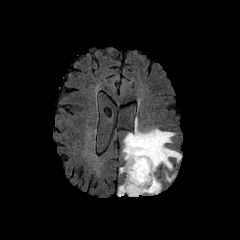
FLAIR MRI.
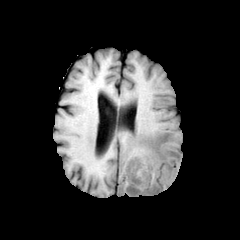
T1-weighted MRI.
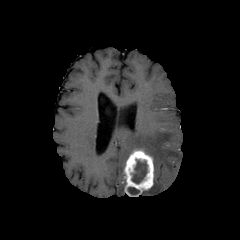
Post-contrast T1-weighted MR.
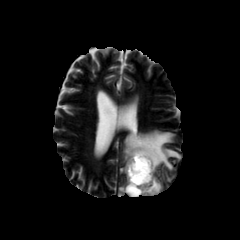
T2-weighted MR image.
Head
Edema at {"x1": 122, "y1": 117, "x2": 181, "y2": 172}, {"x1": 118, "y1": 182, "x2": 125, "y2": 196}, {"x1": 143, "y1": 176, "x2": 162, "y2": 194}, {"x1": 164, "y1": 171, "x2": 174, "y2": 182}.
Enhancing tumor at {"x1": 123, "y1": 148, "x2": 154, "y2": 196}.
Non-enhancing tumor core at {"x1": 132, "y1": 161, "x2": 147, "y2": 183}.